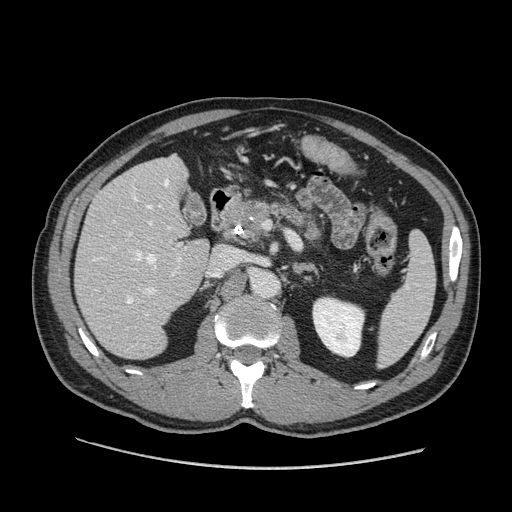
CT image
The pancreatic tumor appears at [241,204,262,229]. The pancreas is located at [230,199,325,245].